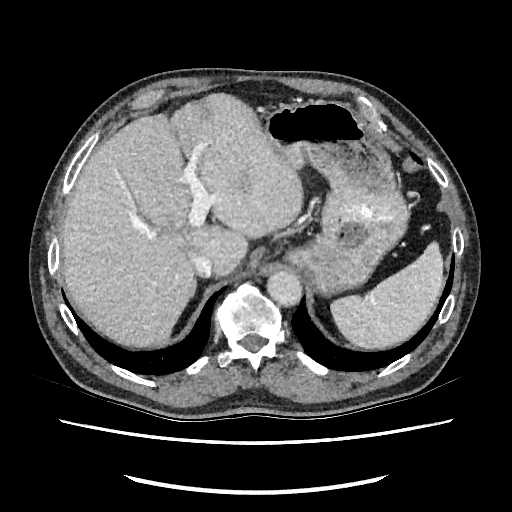

Image size 512x512 | CT
Annotated regions:
* liver: box=[62, 94, 301, 344]